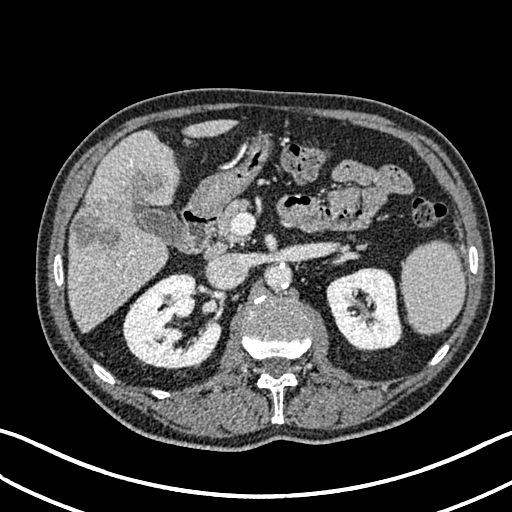 CT
2 hepatic lesion regions are located at bbox=[73, 201, 120, 249]; bbox=[128, 171, 163, 199]. 2 liver regions are located at bbox=[184, 120, 235, 136]; bbox=[69, 130, 178, 332]. 3 kidney regions are located at bbox=[203, 301, 215, 311]; bbox=[327, 269, 400, 349]; bbox=[124, 275, 220, 367].